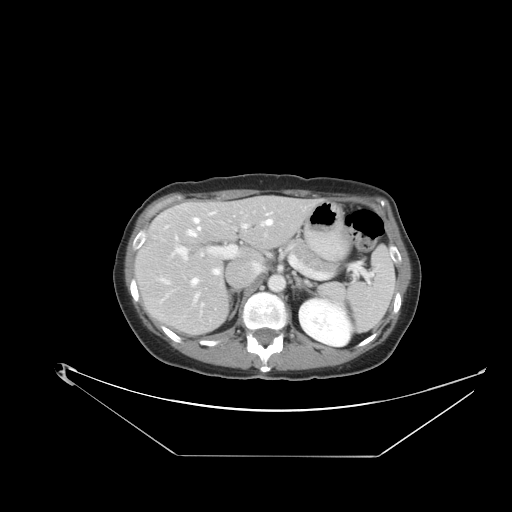
CT
Pancreas = (left=293, top=241, right=334, bottom=273).